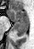

34x49 px, MR image, Medial temporal lobe
anterior hippocampus: bbox(8, 9, 29, 23) | posterior hippocampus: bbox(13, 23, 28, 35)